Image size 240x240 | Slice 125/155 | Brain
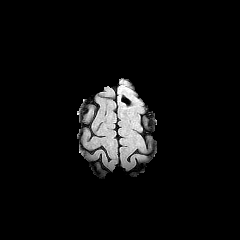
FLAIR magnetic resonance.
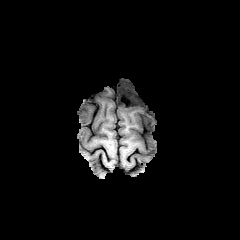
T1-weighted magnetic resonance of the same slice.
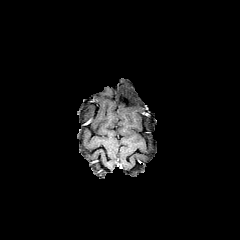
Post-contrast T1-weighted MRI.
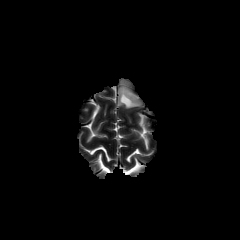
Same slice, T2-weighted magnetic resonance.
Annotated regions:
- edema: <bbox>117, 82, 141, 108</bbox>